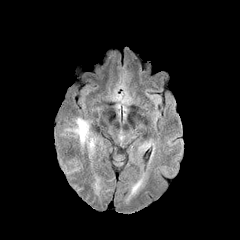
FLAIR MRI.
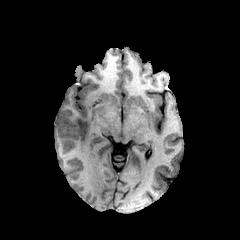
Same slice, T1-weighted MR.
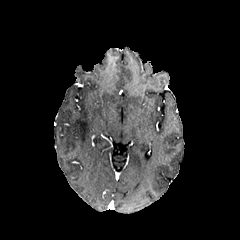
Post-contrast T1-weighted magnetic resonance.
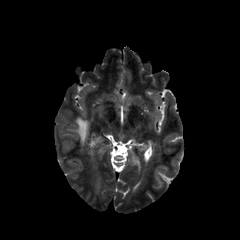
T2-weighted MR.
<segmentation>
  <edema>[73, 117, 92, 146]</edema>
</segmentation>